Image width 452 mm; CT scan slice; Abdomen 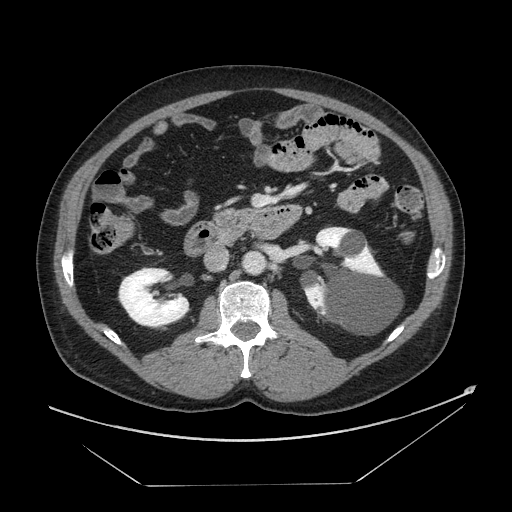

The pancreas lies within [215,209,257,242].